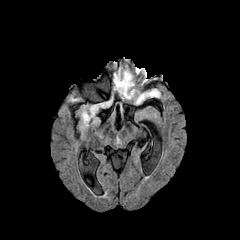
FLAIR MR.
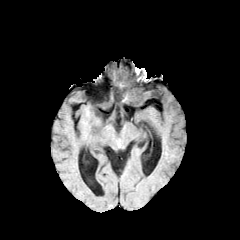
T1-weighted MRI of the same slice.
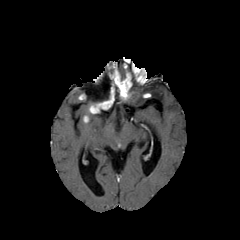
Post-contrast T1-weighted MR of the same slice.
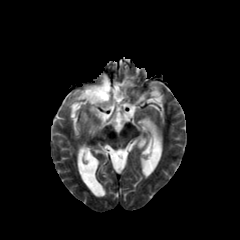
T2-weighted MR image.
Image size 240x240.
non-enhancing tumor core: 89 85 119 113, 116 68 132 79, 128 87 147 97 | enhancing tumor: 114 70 132 97 | edema: 133 88 161 104, 83 112 93 122, 132 70 145 77